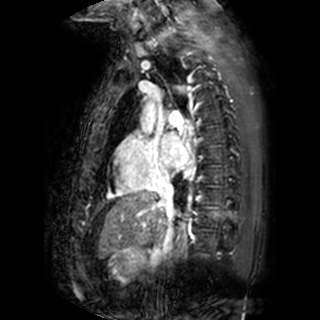
320x320 | Heart | MRI slice
Left atrium: [162, 131, 187, 167].